Image size 512x512; CT slice
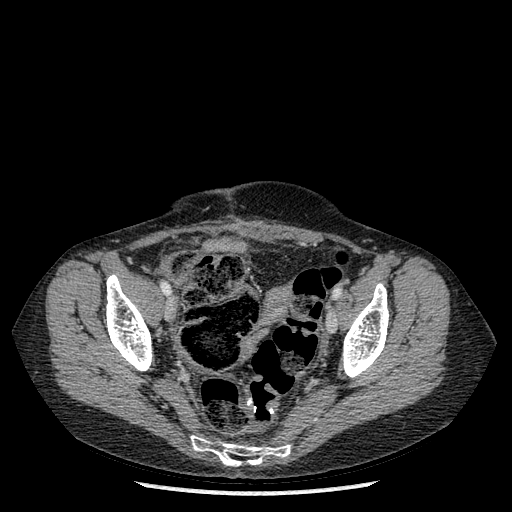

bone:
  - 190 435 290 466
  - 106 274 152 371
  - 342 283 388 377